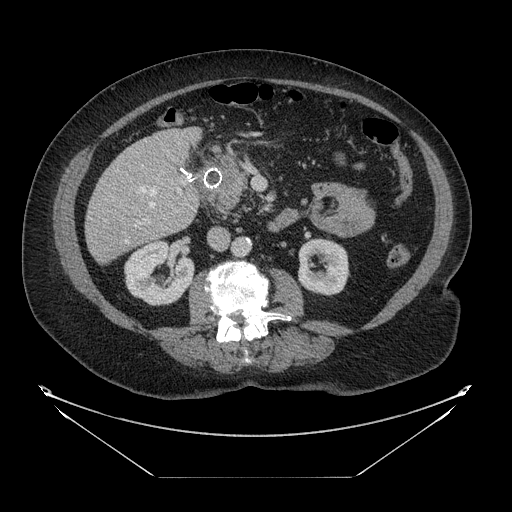
CT scan slice
Annotated regions:
- pancreas: bbox=[217, 173, 247, 215]
- pancreatic tumor: bbox=[221, 162, 238, 198]